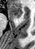 Medial temporal lobe; MRI

The anterior hippocampus is bounded by [10, 5, 22, 18].